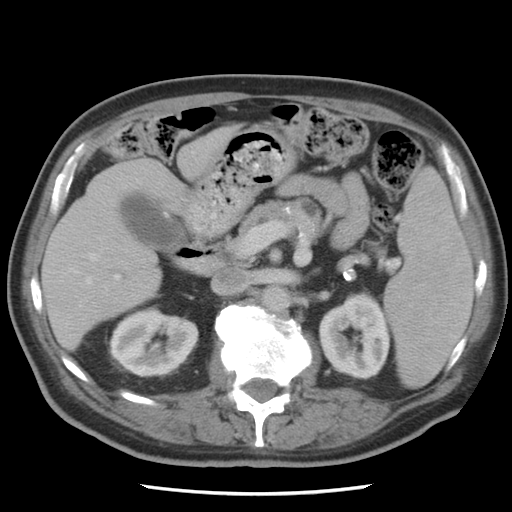
CT slice
- pancreas: (239,198,328,243)